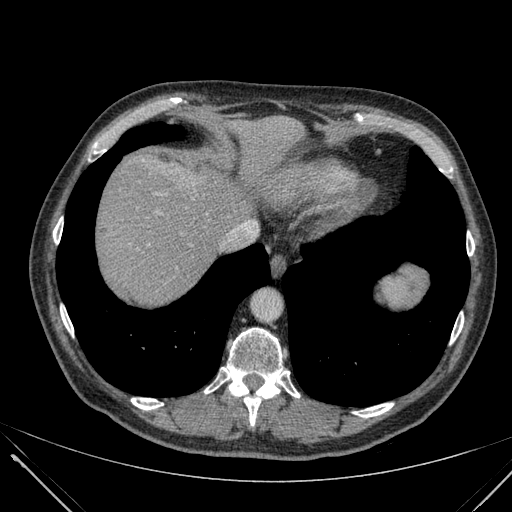

Liver; Computed tomography; 512x512 px
Liver: bounding box box(96, 115, 304, 304).